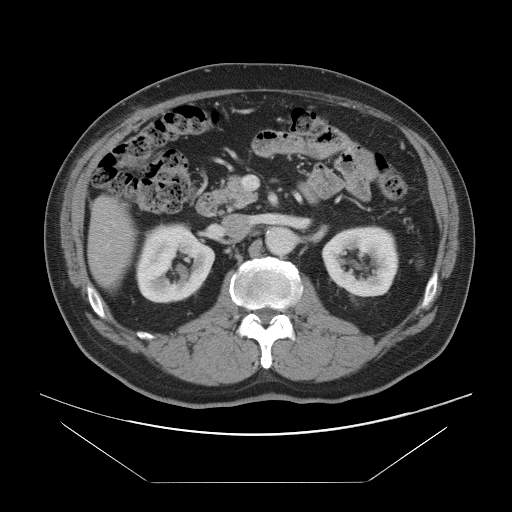

CT slice, Abdomen
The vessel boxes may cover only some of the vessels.
hepatic vessel: bbox=[105, 230, 107, 231]